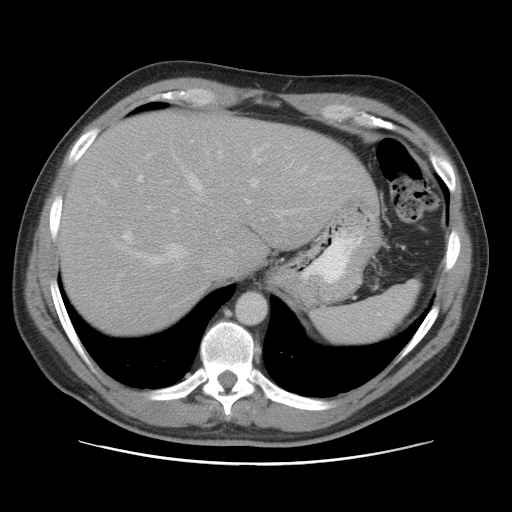

CT scan slice, Abdomen

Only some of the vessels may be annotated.
• hepatic vessel: region(123, 230, 132, 242); region(252, 143, 268, 162); region(250, 178, 258, 186); region(173, 209, 177, 212); region(134, 244, 186, 264); region(246, 200, 249, 202); region(137, 175, 142, 181); region(184, 169, 202, 193)